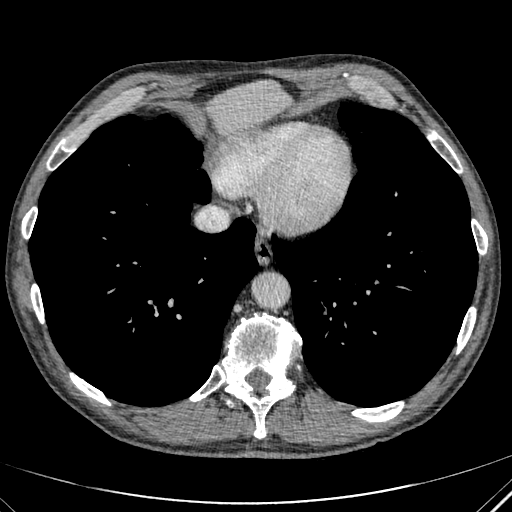
CT scan slice | Liver

liver:
  - x1=208 y1=80 x2=291 y2=134